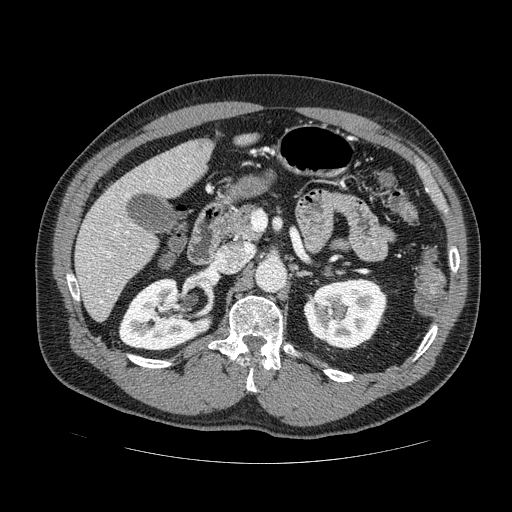 CT

Pancreas: l=219, t=204, r=261, b=243.